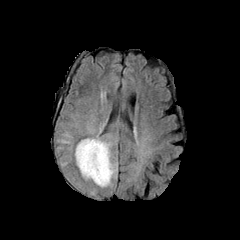
FLAIR magnetic resonance.
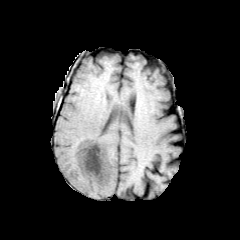
Same slice, T1-weighted magnetic resonance.
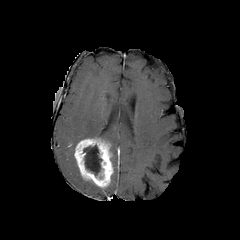
Same slice, post-contrast T1-weighted magnetic resonance.
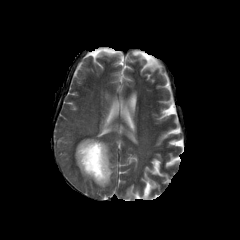
Same slice, T2-weighted magnetic resonance.
The enhancing tumor is bounded by x1=74 y1=138 x2=113 y2=187. 3 edema regions are bounded by x1=56 y1=130 x2=74 y2=168, x1=80 y1=117 x2=119 y2=189, x1=88 y1=187 x2=97 y2=196. The non-enhancing tumor core is at x1=83 y1=145 x2=102 y2=176.